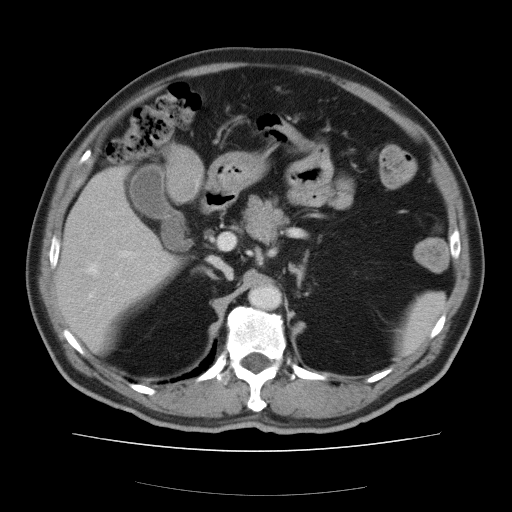 CT scan slice; Abdomen

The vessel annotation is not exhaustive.
The liver tumor is at rect(174, 150, 199, 194). 4 hepatic vessel regions appear at rect(88, 293, 91, 297); rect(88, 264, 95, 272); rect(115, 273, 116, 275); rect(125, 252, 128, 253).